Slice 57 of 112; CT
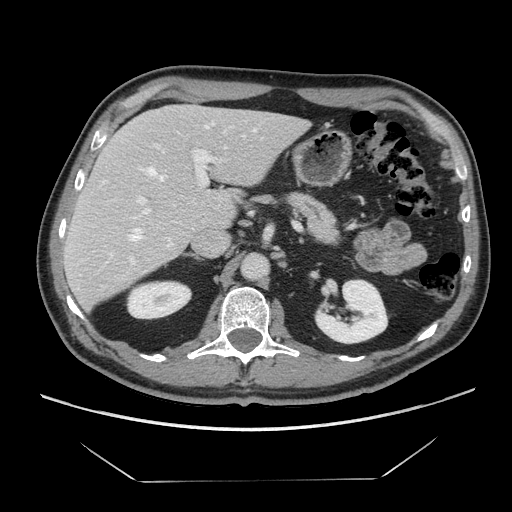

Segmented structures:
* pancreas: (287, 193, 339, 244)